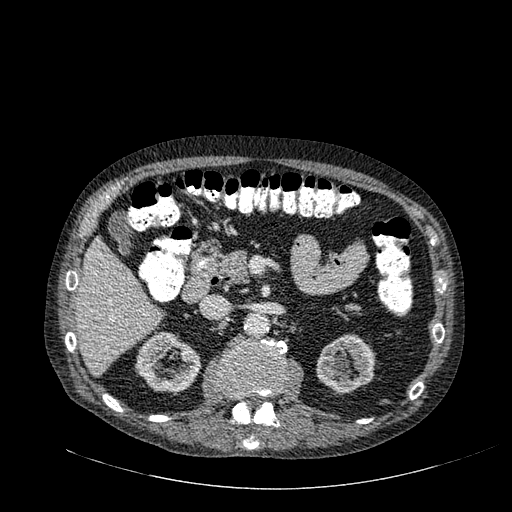

CT image. Liver at x1=78 y1=238 x2=161 y2=374.
Kidney at x1=316 y1=334 x2=375 y2=394, x1=135 y1=332 x2=200 y2=393.